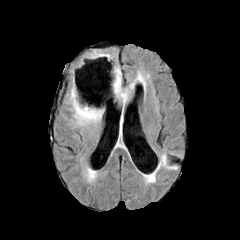
FLAIR MR image.
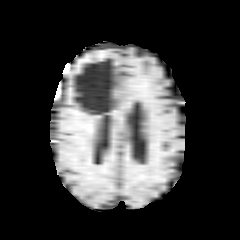
T1-weighted magnetic resonance of the same slice.
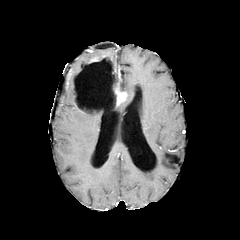
Post-contrast T1-weighted MR.
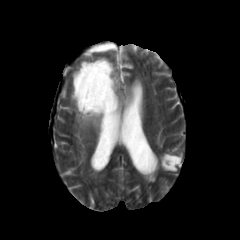
T2-weighted magnetic resonance.
Head
Edema — (left=68, top=82, right=104, bottom=129), (left=113, top=68, right=145, bottom=111), (left=160, top=154, right=175, bottom=169).
Non-enhancing tumor core — (left=89, top=50, right=100, bottom=61), (left=74, top=66, right=119, bottom=115).
Enhancing tumor — (left=114, top=87, right=127, bottom=102).